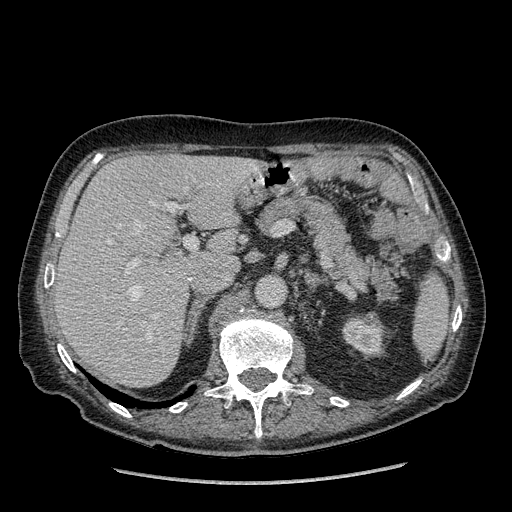

CT image; Liver
<segmentation>
  <kidney>box(342, 314, 383, 355)</kidney>
  <liver>box(55, 154, 257, 387)</liver>
</segmentation>